Field of view 240x240 mm; Head; Slice 90/155
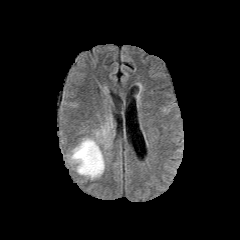
FLAIR magnetic resonance.
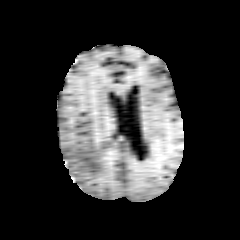
Same slice, T1-weighted MRI.
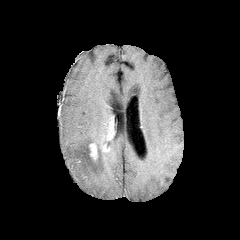
Post-contrast T1-weighted MR of the same slice.
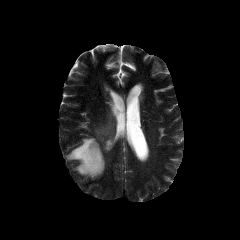
T2-weighted magnetic resonance of the same slice.
edema:
  - bbox=[67, 123, 114, 179]
enhancing_tumor:
  - bbox=[90, 143, 97, 158]